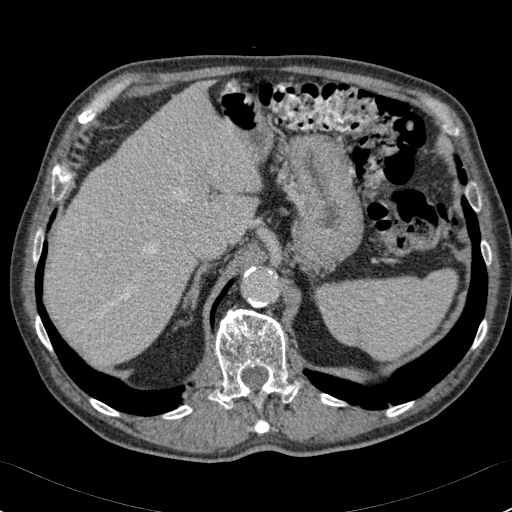 CT image | Liver
liver: <bbox>48, 82, 259, 361</bbox>